MRI slice | Medial temporal lobe | Field of view 35x52 mm | 35x52
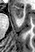

Anterior hippocampus — <bbox>13, 5, 23, 18</bbox>.